FLAIR MR image.
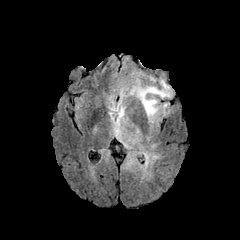
T1-weighted MR image.
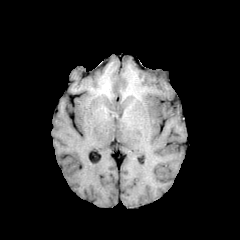
Post-contrast T1-weighted MR.
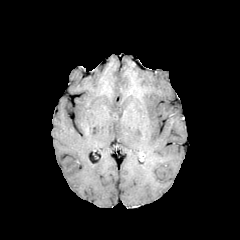
T2-weighted MRI.
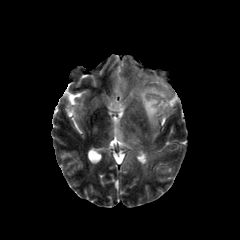
Brain
3 edema regions appear at bbox(137, 76, 172, 123); bbox(114, 106, 124, 117); bbox(128, 87, 138, 97). The non-enhancing tumor core is located at bbox(136, 87, 150, 100).